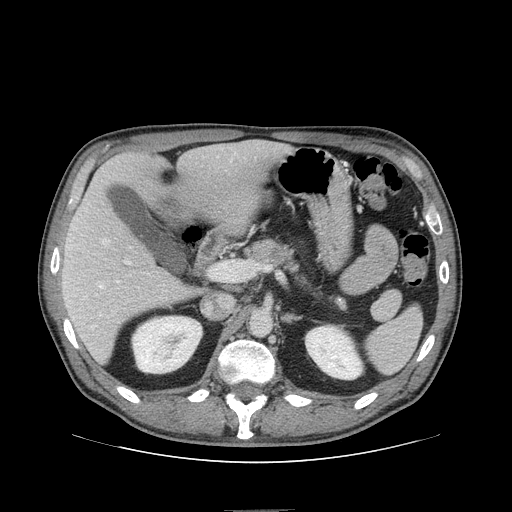
512x512; CT slice
The pancreas is bounded by 250 241 296 271. The pancreatic tumor appears at 268 247 281 260.